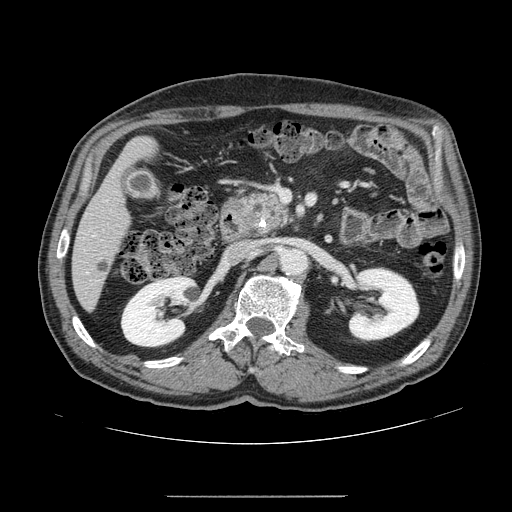
CT scan slice
{
  "pancreas": [
    "l=238, t=189, r=289, b=237"
  ]
}